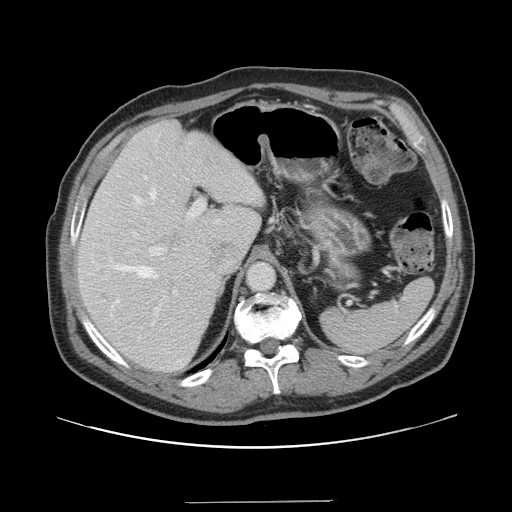
CT slice. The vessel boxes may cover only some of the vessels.
hepatic vessel: bbox=[134, 196, 141, 203]; bbox=[187, 199, 204, 218]; bbox=[173, 290, 175, 293]; bbox=[149, 246, 165, 255]; bbox=[150, 188, 155, 199]; bbox=[116, 300, 118, 302]; bbox=[155, 304, 161, 315]; bbox=[164, 296, 165, 297]; bbox=[114, 265, 156, 277]